FLAIR MR image.
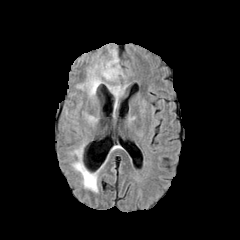
T1-weighted magnetic resonance.
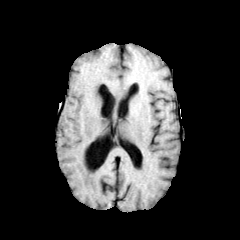
Post-contrast T1-weighted MR image.
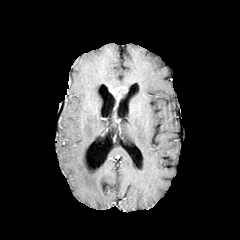
T2-weighted MR image.
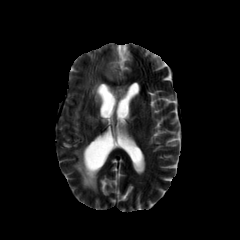
Head
Edema: x1=111 y1=85 x2=126 y2=98, x1=104 y1=50 x2=121 y2=81, x1=72 y1=143 x2=98 y2=192, x1=86 y1=78 x2=110 y2=102.